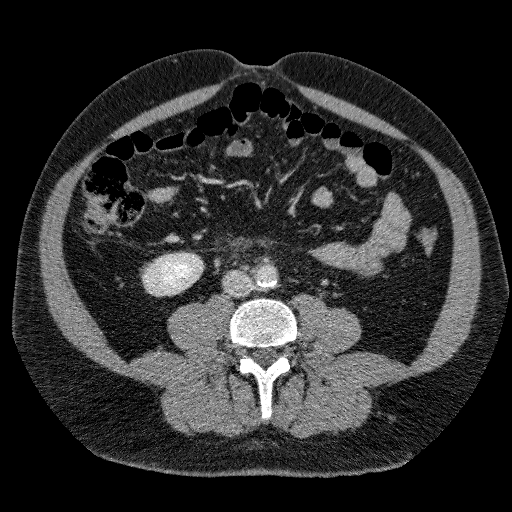 CT scan slice; 512x512; Abdomen
kidney:
  - bbox(143, 253, 202, 295)